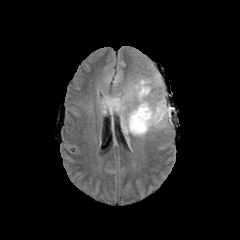
FLAIR MR image.
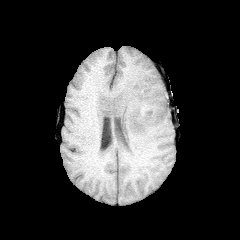
T1-weighted magnetic resonance.
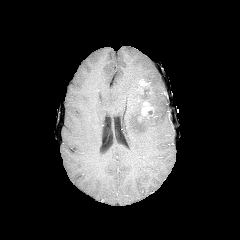
Post-contrast T1-weighted MR.
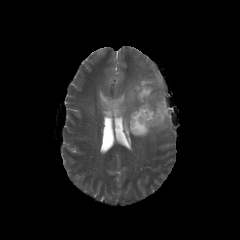
Same slice, T2-weighted MR.
240x240.
2 enhancing tumor regions are bounded by box(141, 101, 153, 115); box(138, 80, 147, 89). 2 non-enhancing tumor core regions are located at box(111, 94, 133, 111); box(135, 80, 158, 123). 2 edema regions are located at box(149, 74, 162, 86); box(99, 83, 171, 143).